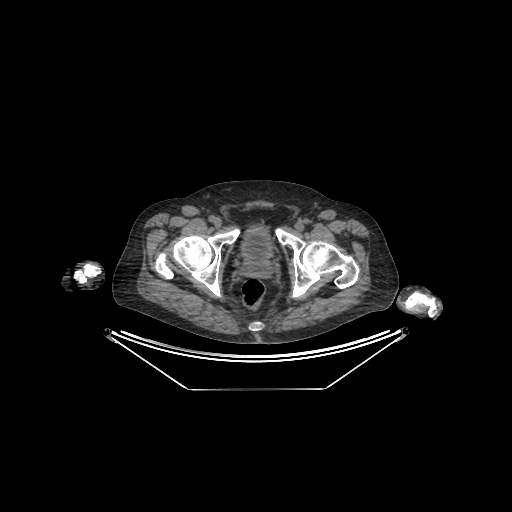

CT slice. Pelvis.

The urinary bladder lies within [237, 219, 277, 263].